CT slice

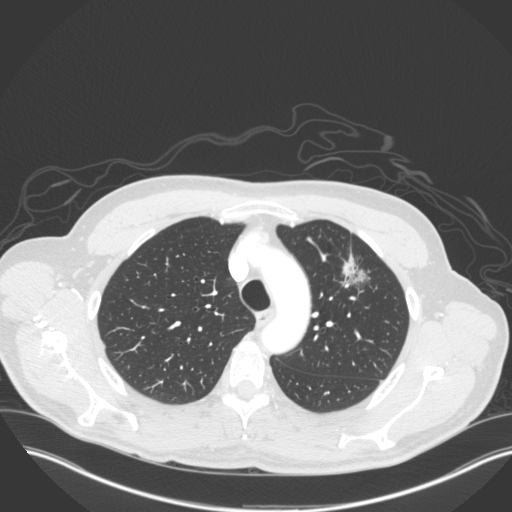

<segmentation>
  <lung_tumor>l=339, t=253, r=370, b=288</lung_tumor>
</segmentation>